Brain | Slice 114 of 155 | 240x240 px
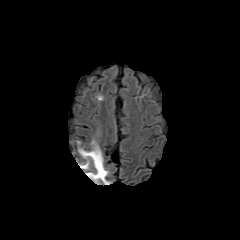
FLAIR MR image.
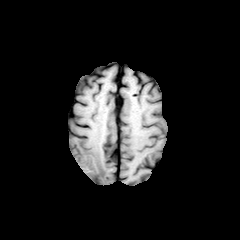
T1-weighted magnetic resonance of the same slice.
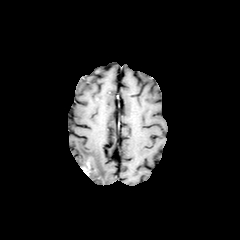
Post-contrast T1-weighted MRI of the same slice.
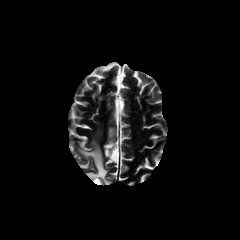
T2-weighted MR image.
Edema — box(77, 141, 110, 183).